CT scan slice. Field of view 396x396 mm. Slice 34 of 85. Image size 512x512.

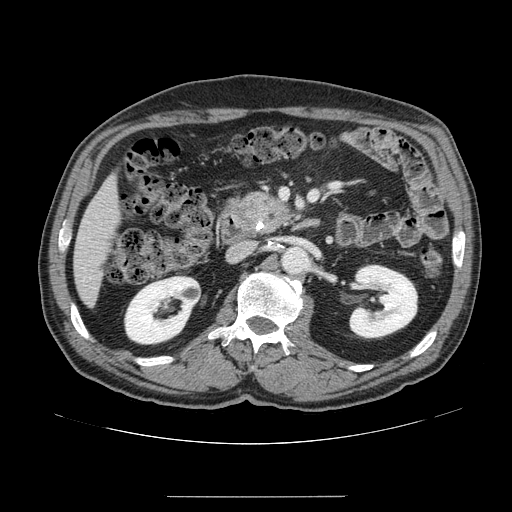 <segmentation>
  <pancreas>bbox(239, 190, 295, 237)</pancreas>
</segmentation>